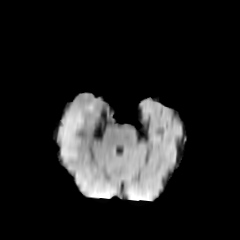
FLAIR magnetic resonance.
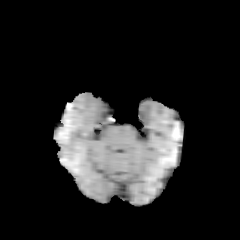
T1-weighted MR image.
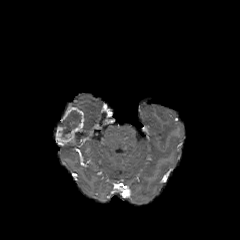
Post-contrast T1-weighted MR image of the same slice.
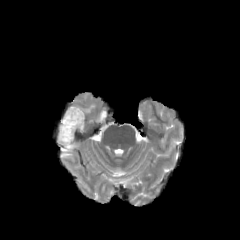
T2-weighted MR image of the same slice.
The enhancing tumor is located at [55, 107, 84, 144]. The non-enhancing tumor core is at [61, 110, 81, 137].